Brain, Image width 240 mm
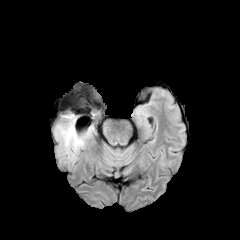
FLAIR MR.
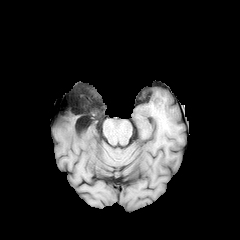
T1-weighted MRI of the same slice.
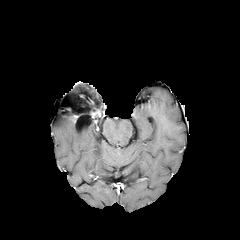
Post-contrast T1-weighted magnetic resonance.
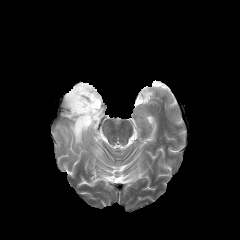
T2-weighted MR image.
Annotated regions:
- edema: (54, 113, 95, 157)
- non-enhancing tumor core: (66, 104, 99, 122)